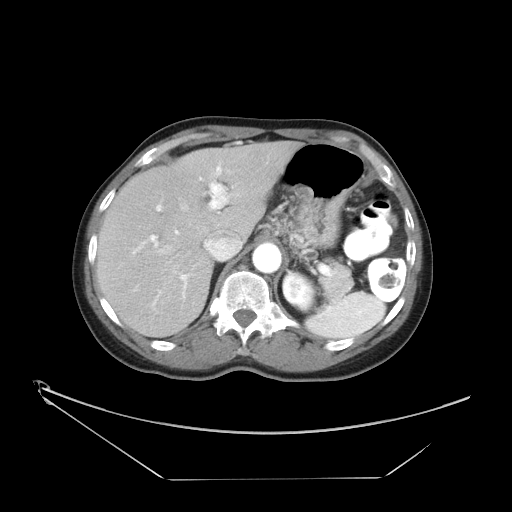
512x512; Liver; CT slice

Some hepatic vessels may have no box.
hepatic_vessel:
  - l=217, t=230, r=222, b=232
  - l=150, t=235, r=157, b=245
  - l=180, t=275, r=187, b=294
  - l=156, t=205, r=160, b=210
  - l=182, t=206, r=186, b=208
  - l=210, t=183, r=226, b=208
  - l=199, t=177, r=201, b=180
  - l=153, t=298, r=156, b=304
  - l=161, t=249, r=165, b=252
  - l=175, t=230, r=178, b=233
  - l=216, t=166, r=220, b=174
  - l=204, t=238, r=242, b=254
  - l=158, t=290, r=160, b=293
  - l=134, t=242, r=145, b=252